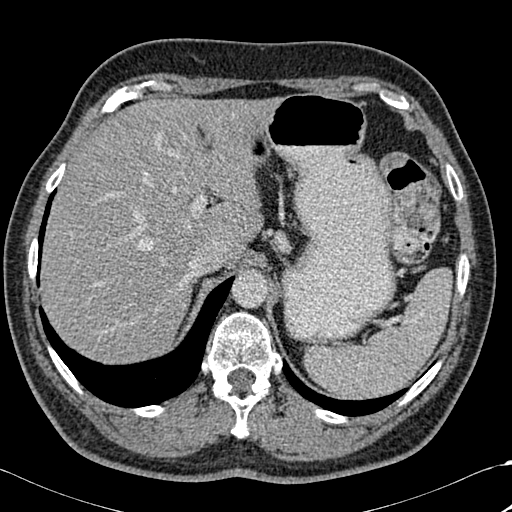
CT scan slice, Abdomen

Liver — <bbox>41, 99, 275, 363</bbox>.
Lung — <bbox>39, 277, 233, 407</bbox>, <bbox>283, 360, 407, 416</bbox>, <bbox>37, 190, 56, 285</bbox>.
Bone — <bbox>401, 362, 440, 403</bbox>, <bbox>458, 256, 468, 293</bbox>, <bbox>202, 313, 281, 436</bbox>, <bbox>135, 405, 162, 416</bbox>, <bbox>381, 95, 408, 108</bbox>, <bbox>49, 349, 80, 391</bbox>, <bbox>316, 410, 345, 423</bbox>, <bbox>46, 165, 64, 191</bbox>, <bbox>447, 166, 462, 199</bbox>, <bbox>28, 239, 37, 277</bbox>, <bbox>102, 83, 147, 111</bbox>.